Brain
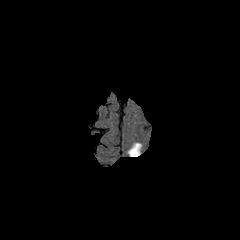
FLAIR MR image.
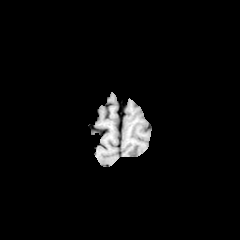
T1-weighted MRI.
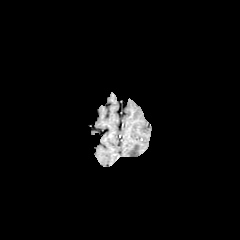
Post-contrast T1-weighted MR.
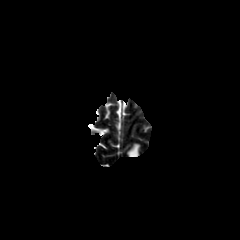
T2-weighted magnetic resonance of the same slice.
Annotated regions:
- edema: 128 143 140 156